FLAIR MR image.
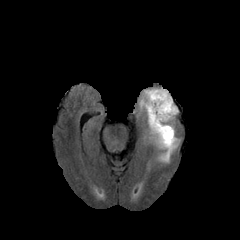
T1-weighted MR image.
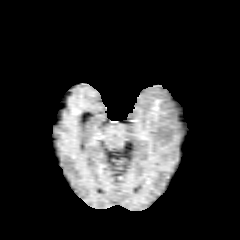
Post-contrast T1-weighted MR image.
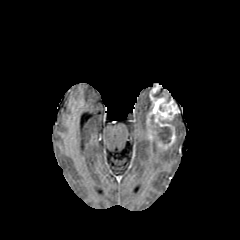
T2-weighted MRI.
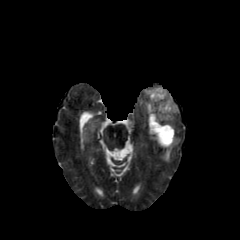
240x240 px, Head
The non-enhancing tumor core is located at (156, 127, 171, 143). 2 edema regions appear at (138, 89, 150, 116), (158, 138, 179, 162). The enhancing tumor is bounded by (146, 85, 179, 149).